FLAIR MR.
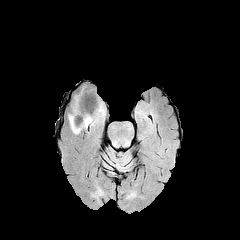
T1-weighted MR.
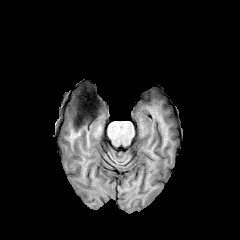
Post-contrast T1-weighted magnetic resonance.
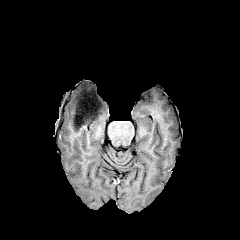
T2-weighted magnetic resonance.
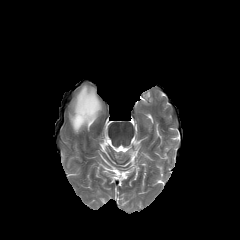
240x240 px
The non-enhancing tumor core lies within x1=76 y1=104 x2=95 y2=125. The edema lies within x1=69 y1=98 x2=104 y2=133.